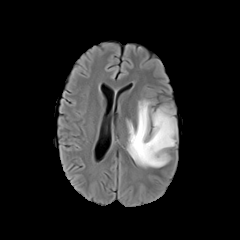
FLAIR magnetic resonance.
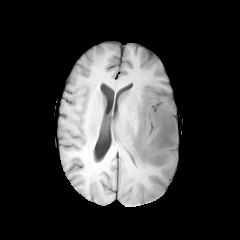
T1-weighted MR image of the same slice.
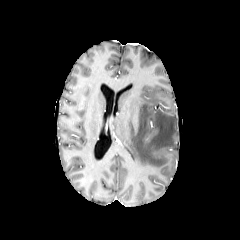
Same slice, post-contrast T1-weighted magnetic resonance.
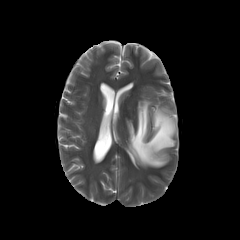
T2-weighted MR of the same slice.
240x240 px, Brain
Segmented structures:
• edema: (125, 96, 178, 168)